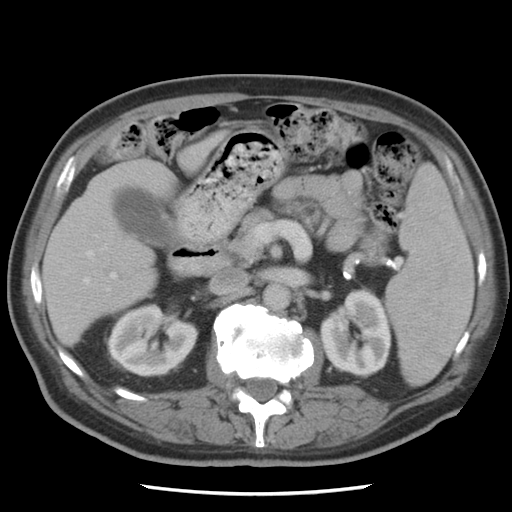

512x512 px; CT slice
Pancreas at <box>226,202,321,265</box>.